FLAIR MR.
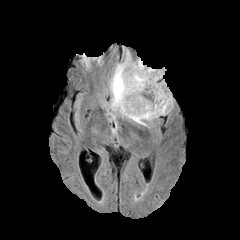
T1-weighted MR image.
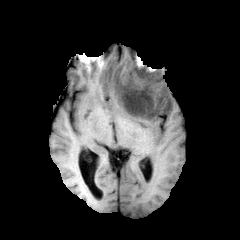
Post-contrast T1-weighted MRI.
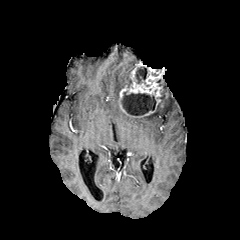
T2-weighted MR image.
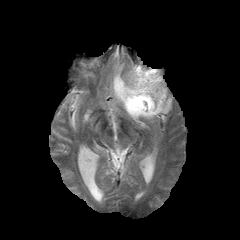
Brain. 240x240 px.
non-enhancing_tumor_core:
  - box=[157, 86, 165, 106]
  - box=[121, 92, 156, 116]
  - box=[135, 66, 147, 83]
enhancing_tumor:
  - box=[117, 62, 163, 115]
edema:
  - box=[108, 51, 135, 114]
  - box=[125, 94, 172, 126]